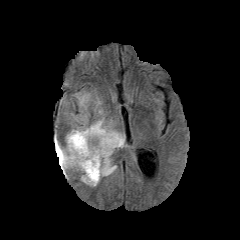
FLAIR MR.
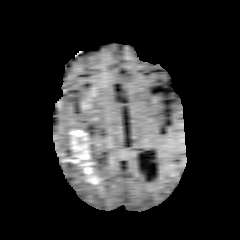
T1-weighted MR.
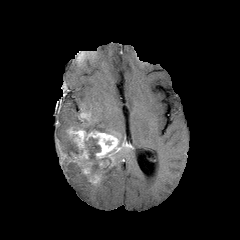
Post-contrast T1-weighted MR of the same slice.
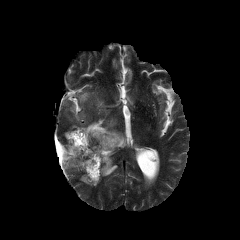
T2-weighted MRI.
{
  "non-enhancing_tumor_core": [
    "[61,137,82,167]",
    "[85,154,99,175]"
  ],
  "enhancing_tumor": [
    "[55,138,66,164]",
    "[68,128,127,183]"
  ],
  "edema": [
    "[60,132,74,151]",
    "[87,137,99,159]",
    "[62,154,116,186]",
    "[70,118,124,137]"
  ]
}